Slice 112 of 266, CT scan slice 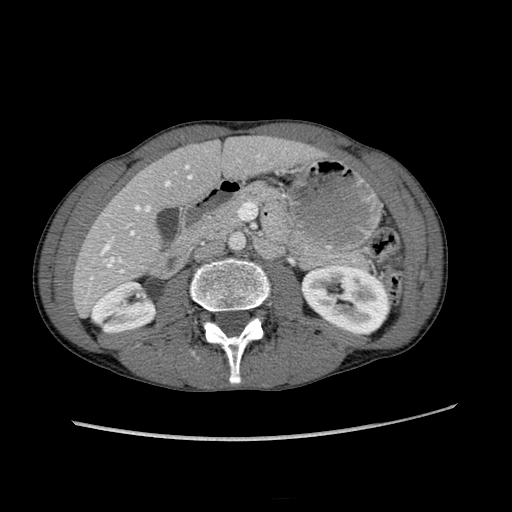 kidney: x1=92, y1=282, x2=154, y2=331; x1=303, y1=265, x2=387, y2=332 | liver: x1=71, y1=135, x2=320, y2=314